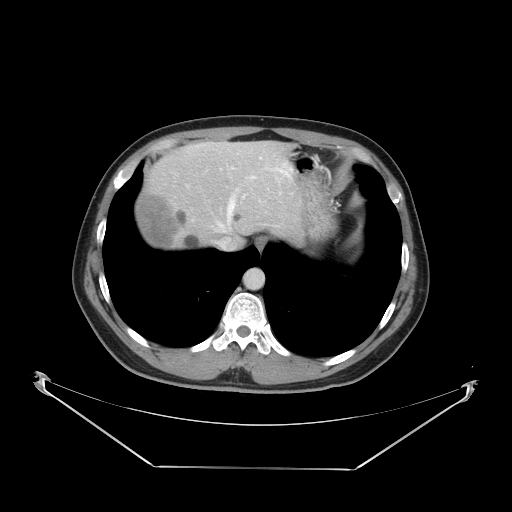
Abdomen. CT image.
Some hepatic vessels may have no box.
Findings:
• hepatic vessel: box(216, 194, 235, 230); box(251, 176, 254, 178)
• liver tumor: box(138, 193, 178, 246)